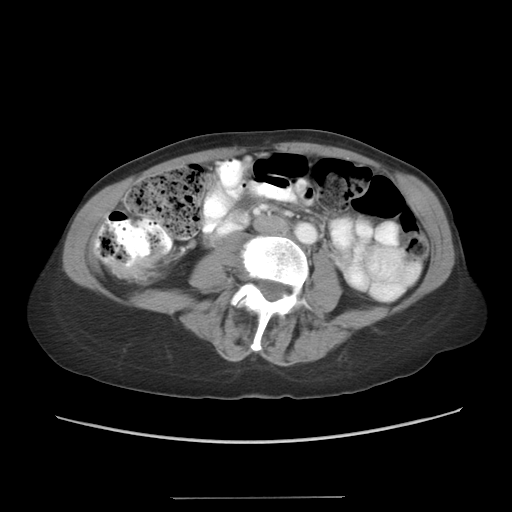 CT slice

Colon tumor — l=106, t=252, r=162, b=280.